Slice 54 of 95 | Abdomen | Field of view 480x480 mm | CT scan slice

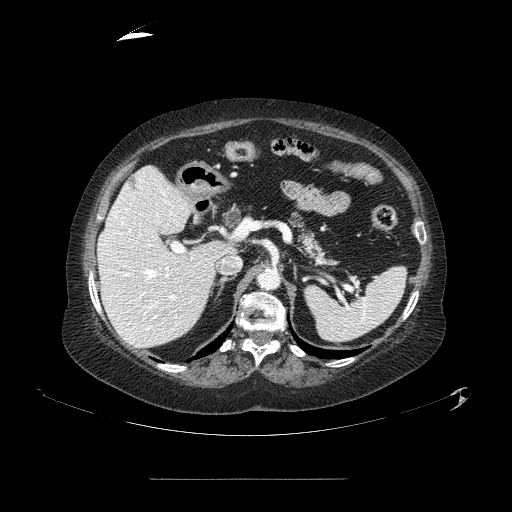
Pancreas: bounding box bbox(290, 209, 338, 271); bbox(224, 209, 242, 228).